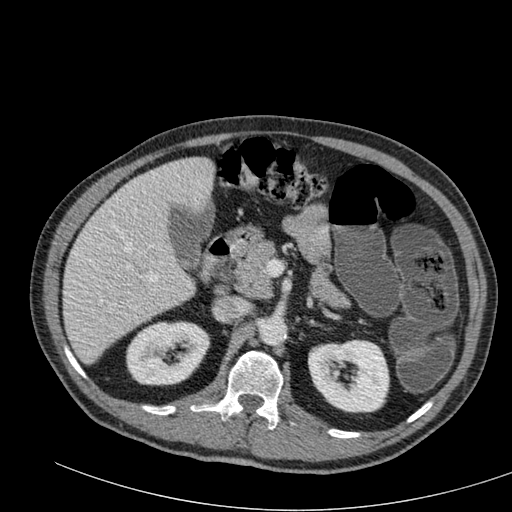 Computed tomography

The liver appears at 63 157 213 362. 2 kidney regions are bounded by 309 340 388 411, 127 323 208 384.